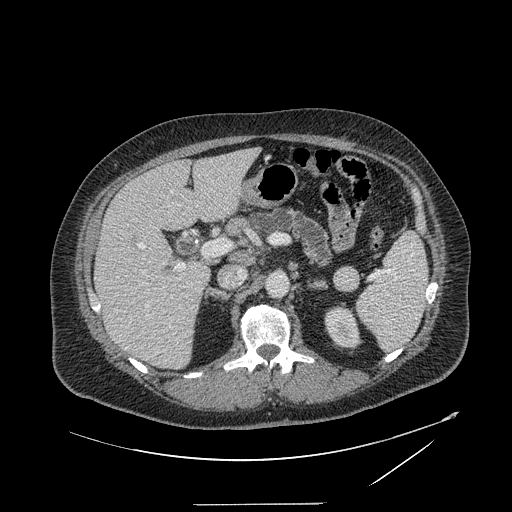
CT slice.
<segmentation>
  <pancreas>x1=248 y1=209 x2=331 y2=266</pancreas>
</segmentation>